Slice 70/155; Head; 240x240 px
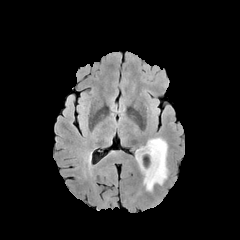
FLAIR MR.
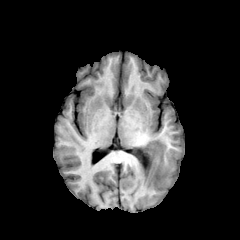
T1-weighted MRI of the same slice.
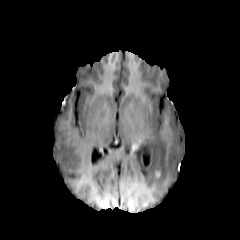
Post-contrast T1-weighted MRI.
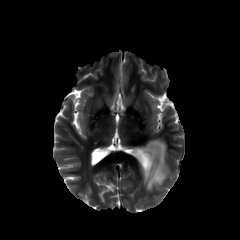
T2-weighted MR of the same slice.
The edema is at 135:137:168:191.